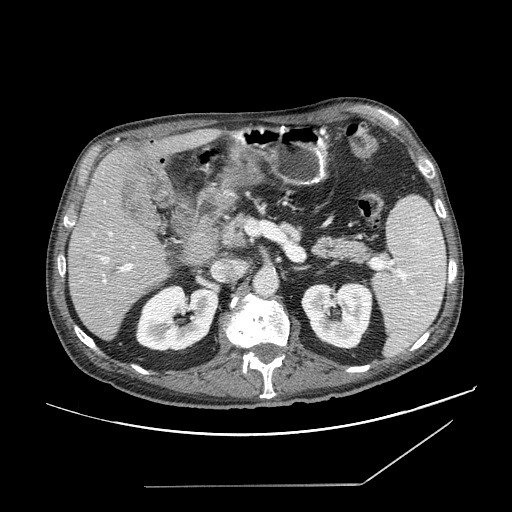
CT image

{
  "pancreas": [
    {"x1": 314, "y1": 239, "x2": 367, "y2": 261},
    {"x1": 224, "y1": 215, "x2": 247, "y2": 246}
  ]
}